512x512. CT slice. Slice 427 of 687. 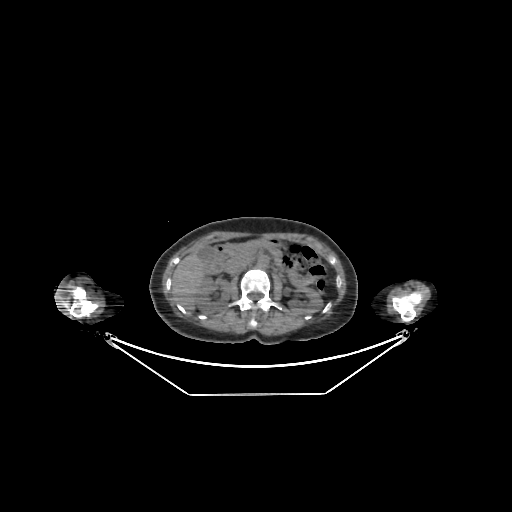

Liver: bounding box left=171, top=252, right=215, bottom=305.
Kidney: bounding box left=195, top=273, right=232, bottom=314; left=288, top=287, right=323, bottom=317.